Abdomen | Slice 72/168 | Computed tomography 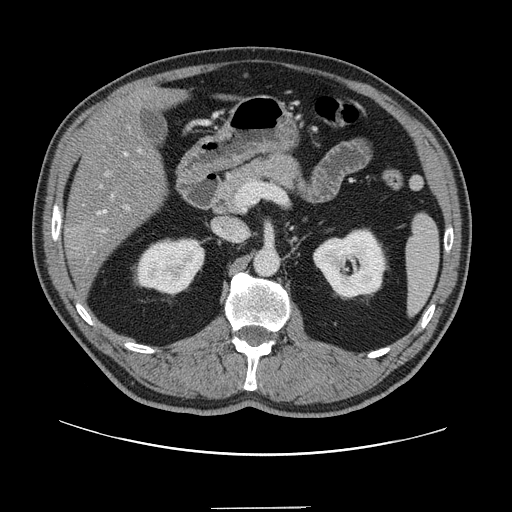

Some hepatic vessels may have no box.
The liver tumor is bounded by rect(67, 224, 95, 250). 8 hepatic vessel regions are located at rect(112, 195, 113, 198); rect(125, 206, 128, 209); rect(101, 230, 105, 232); rect(100, 185, 102, 187); rect(124, 153, 127, 155); rect(105, 172, 109, 175); rect(139, 150, 141, 152); rect(98, 210, 106, 214).